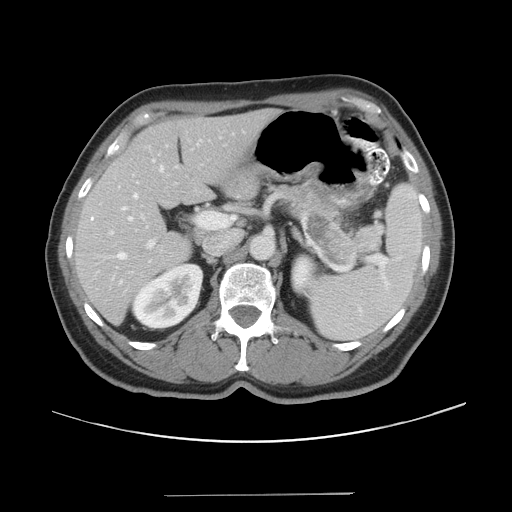 CT.

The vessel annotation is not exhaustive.
[15/16] hepatic vessel: (left=109, top=231, right=113, bottom=234), (left=147, top=239, right=154, bottom=248), (left=120, top=280, right=121, bottom=283), (left=160, top=166, right=163, bottom=171), (left=153, top=159, right=154, bottom=161), (left=122, top=206, right=126, bottom=209), (left=141, top=214, right=143, bottom=218), (left=209, top=140, right=210, bottom=141), (left=129, top=271, right=131, bottom=272), (left=128, top=217, right=132, bottom=220), (left=243, top=131, right=244, bottom=132), (left=196, top=140, right=201, bottom=145), (left=134, top=194, right=137, bottom=198), (left=117, top=252, right=126, bottom=259), (left=112, top=275, right=114, bottom=279)